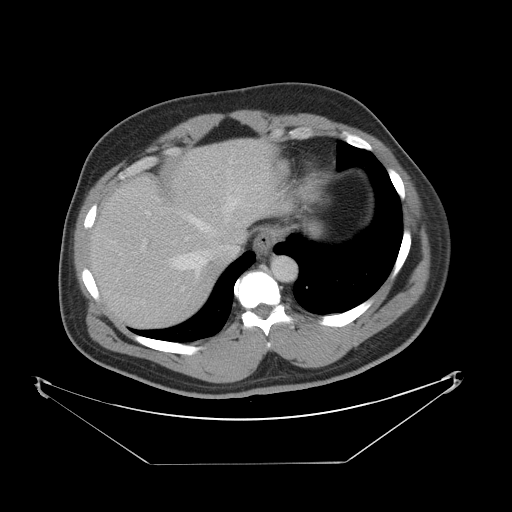 CT | 512x512
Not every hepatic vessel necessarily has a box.
Annotated regions:
* hepatic vessel: region(223, 204, 228, 211); region(173, 215, 237, 273); region(190, 234, 199, 238)